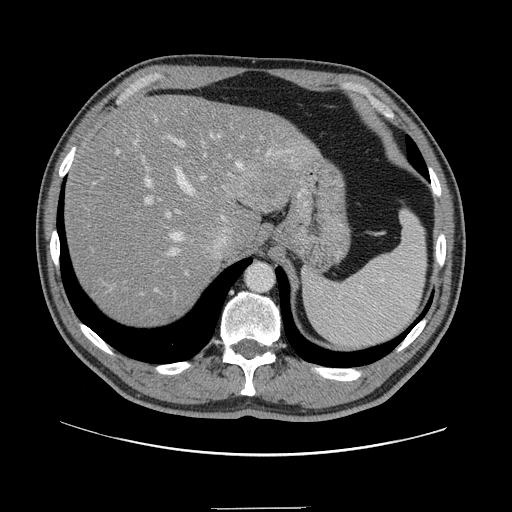

Abdomen, Computed tomography

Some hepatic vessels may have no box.
Liver tumor: bounding box [x1=248, y1=176, x2=283, y2=209].
Principal 15 of 17 hepatic vessel regions: bounding box [x1=145, y1=197, x2=152, y2=203], [x1=167, y1=212, x2=169, y2=216], [x1=202, y1=177, x2=204, y2=179], [x1=146, y1=178, x2=151, y2=186], [x1=117, y1=150, x2=119, y2=152], [x1=237, y1=161, x2=243, y2=170], [x1=172, y1=233, x2=182, y2=240], [x1=169, y1=249, x2=177, y2=255], [x1=170, y1=137, x2=184, y2=146], [x1=210, y1=132, x2=220, y2=140], [x1=268, y1=150, x2=272, y2=155], [x1=224, y1=187, x2=227, y2=190], [x1=142, y1=157, x2=144, y2=160], [x1=176, y1=168, x2=193, y2=193], [x1=134, y1=141, x2=137, y2=145].